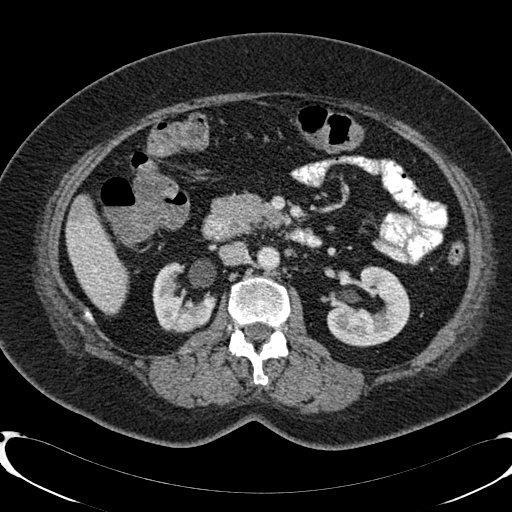
CT scan slice. Image size 512x512.

Liver lesion: bounding box x1=69 y1=195 x2=97 y2=223.
Liver: bounding box x1=65 y1=217 x2=127 y2=311.
Kidney: bounding box x1=153 y1=262 x2=214 y2=330, x1=328 y1=267 x2=409 y2=345.